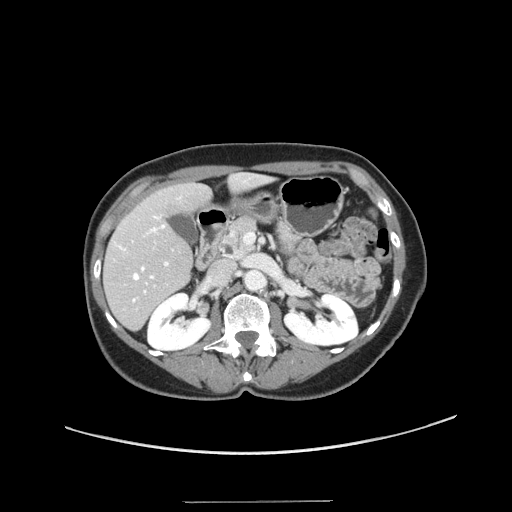 CT scan slice

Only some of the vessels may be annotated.
9 hepatic vessel regions are located at 155, 216, 160, 218; 148, 225, 164, 233; 134, 298, 135, 300; 134, 273, 138, 279; 142, 267, 143, 269; 177, 197, 180, 198; 118, 245, 125, 249; 151, 276, 152, 277; 165, 262, 167, 264.